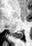 32x46 px | MRI
Posterior hippocampus at bbox=[10, 32, 22, 38].